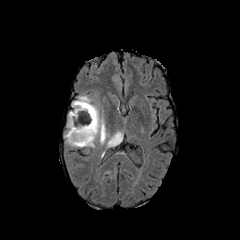
FLAIR MRI.
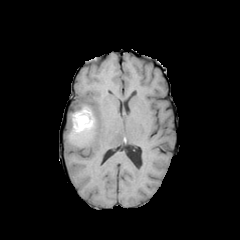
T1-weighted MRI.
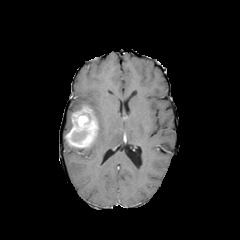
Post-contrast T1-weighted MR image of the same slice.
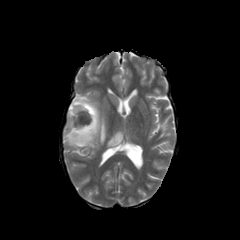
T2-weighted magnetic resonance.
Head
Non-enhancing tumor core: [x1=75, y1=104, x2=90, y2=111], [x1=75, y1=112, x2=90, y2=126], [x1=73, y1=130, x2=85, y2=139].
Edema: [x1=107, y1=131, x2=123, y2=147], [x1=67, y1=95, x2=107, y2=149].
Enhancing tumor: [x1=65, y1=108, x2=98, y2=147].